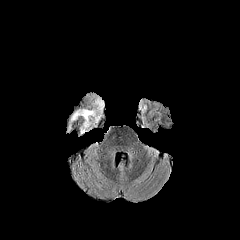
FLAIR MR image.
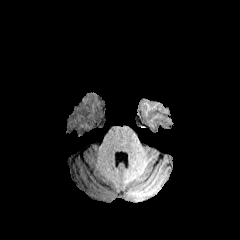
T1-weighted MR image.
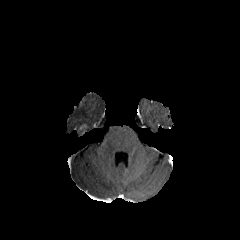
Post-contrast T1-weighted MR.
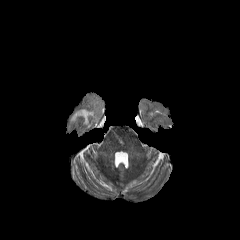
Same slice, T2-weighted MRI.
Brain
The edema is at (66, 93, 104, 133). The enhancing tumor is bounded by (77, 124, 86, 136).